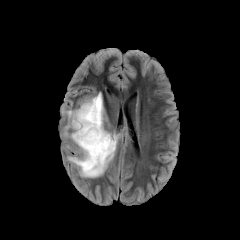
FLAIR MR image.
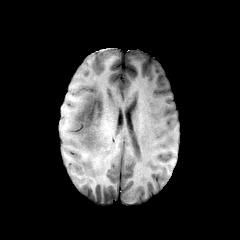
T1-weighted MR of the same slice.
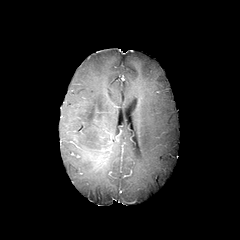
Same slice, post-contrast T1-weighted magnetic resonance.
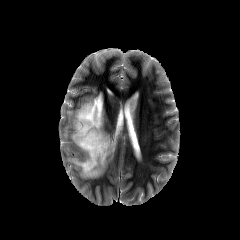
T2-weighted MR.
240x240 px
Edema: [67,92,119,177].
Non-enhancing tumor core: [101,141,113,153].